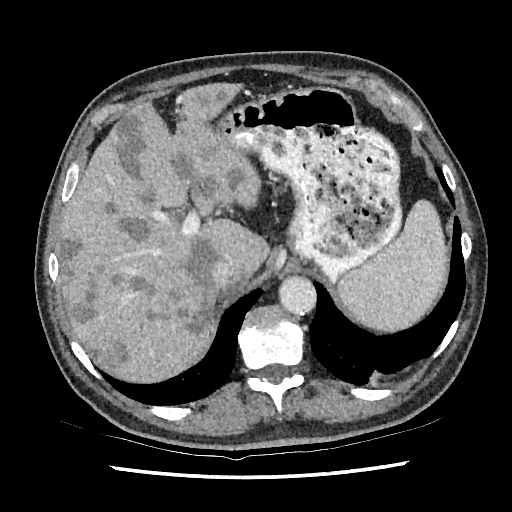
CT image

15 hepatic lesion regions appear at [118, 217, 152, 241], [59, 236, 82, 277], [193, 89, 230, 109], [110, 273, 120, 286], [173, 235, 222, 335], [103, 201, 116, 215], [145, 310, 169, 324], [67, 265, 106, 323], [87, 340, 131, 368], [113, 114, 147, 178], [138, 188, 158, 207], [168, 286, 182, 300], [172, 150, 245, 200], [202, 147, 216, 160], [129, 275, 153, 293]. The liver lies within [59, 84, 268, 382].